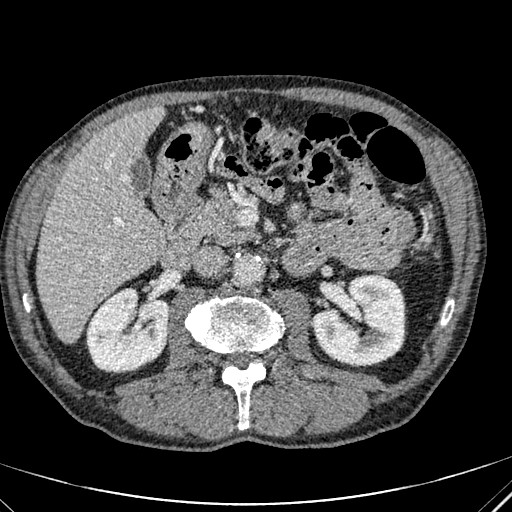
CT slice. 512x512.

• kidney: rect(314, 276, 403, 364); rect(88, 290, 167, 370)
• liver: rect(37, 107, 164, 343)